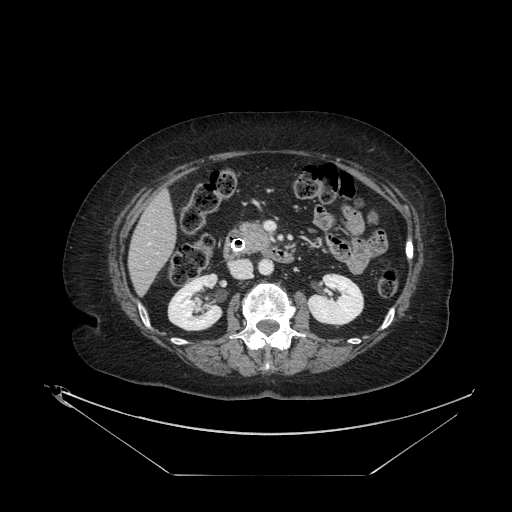 512x512. CT scan slice.

Pancreas = rect(240, 222, 271, 252).